Computed tomography, Slice index 33, Image size 512x512 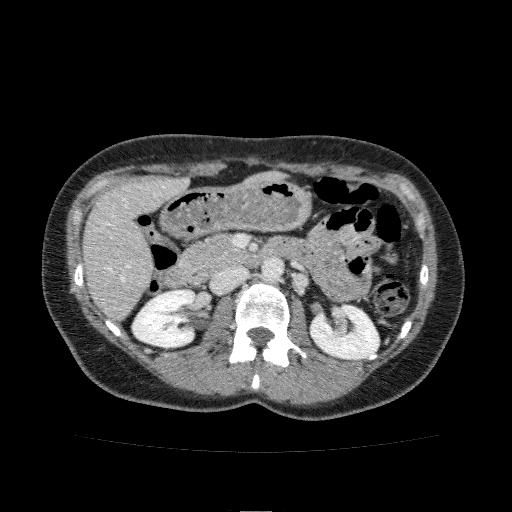

Kidney = bbox(311, 305, 378, 359); bbox(133, 290, 194, 347).
Liver = bbox(242, 171, 286, 186); bbox(83, 177, 189, 319).